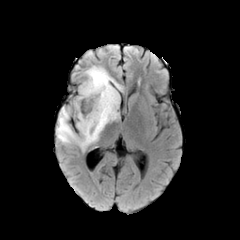
FLAIR magnetic resonance.
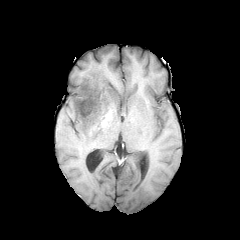
T1-weighted magnetic resonance of the same slice.
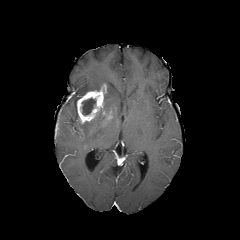
Post-contrast T1-weighted MR.
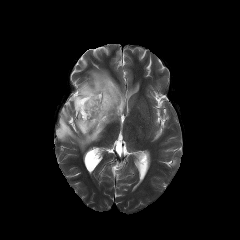
T2-weighted MRI of the same slice.
Brain | 240x240 px
<segmentation>
  <non-enhancing_tumor_core>x1=78, y1=108, x2=110, y2=129; x1=103, y1=82, x2=110, y2=111; x1=81, y1=98, x2=95, y2=115; x1=74, y1=85, x2=93, y2=117</non-enhancing_tumor_core>
  <edema>x1=56, y1=65, x2=123, y2=151</edema>
  <enhancing_tumor>x1=77, y1=84, x2=106, y2=123</enhancing_tumor>
</segmentation>